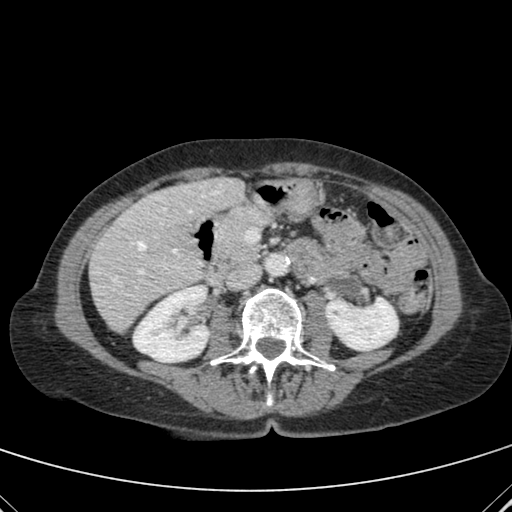

CT image. Abdomen.

Kidney: bounding box 326, 299, 397, 350; 134, 286, 208, 361.
Liver: bounding box 89, 178, 244, 328.